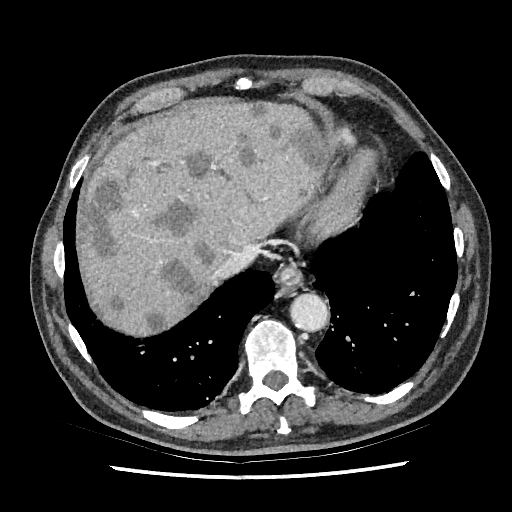 Liver. CT slice.

The largest 15 liver lesion regions (of 17) appear at (left=250, top=103, right=267, bottom=117), (left=143, top=310, right=167, bottom=333), (left=185, top=151, right=211, bottom=178), (left=78, top=167, right=136, bottom=255), (left=192, top=241, right=215, bottom=264), (left=269, top=126, right=280, bottom=139), (left=291, top=123, right=323, bottom=169), (left=235, top=133, right=257, bottom=169), (left=281, top=142, right=289, bottom=151), (left=297, top=187, right=307, bottom=197), (left=150, top=198, right=199, bottom=236), (left=160, top=258, right=209, bottom=311), (left=215, top=168, right=232, bottom=181), (left=146, top=131, right=164, bottom=146), (left=110, top=295, right=125, bottom=309). The liver lies within (left=77, top=103, right=325, bottom=334).